Slice index 40 | CT slice | Field of view 376 mm wide, 2.50 mm slice spacing

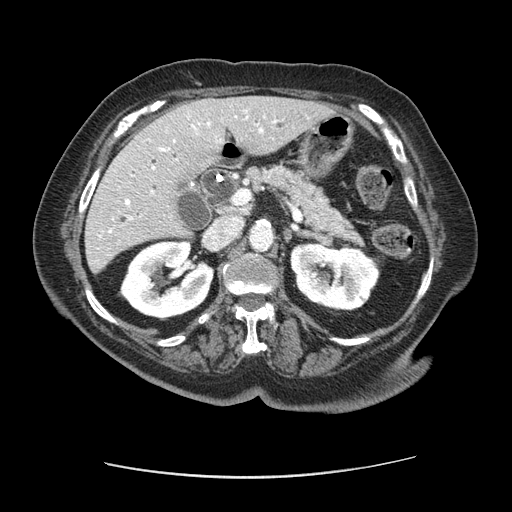

{
  "pancreas": [
    "[257, 164, 364, 246]"
  ]
}